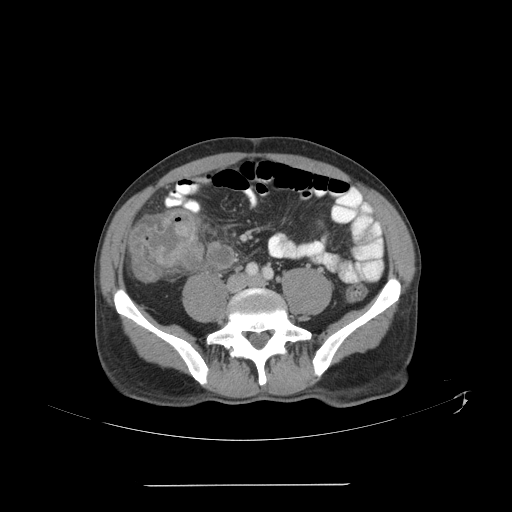

CT slice
<segmentation>
  <colon_tumor>rect(128, 211, 203, 283)</colon_tumor>
</segmentation>